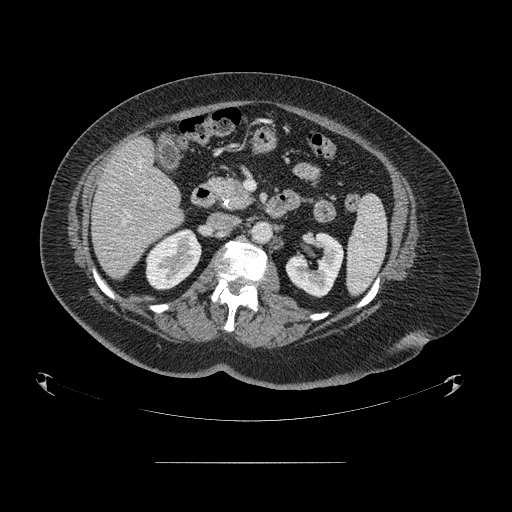 CT slice; Abdomen
<segmentation>
  <pancreas>[x1=209, y1=178, x2=251, y2=209]</pancreas>
  <pancreatic_tumor>[x1=222, y1=181, x2=241, y2=198]</pancreatic_tumor>
</segmentation>